512x512 px; Slice 64/100; CT slice; Field of view 299 mm wide, 4.00 mm slice spacing 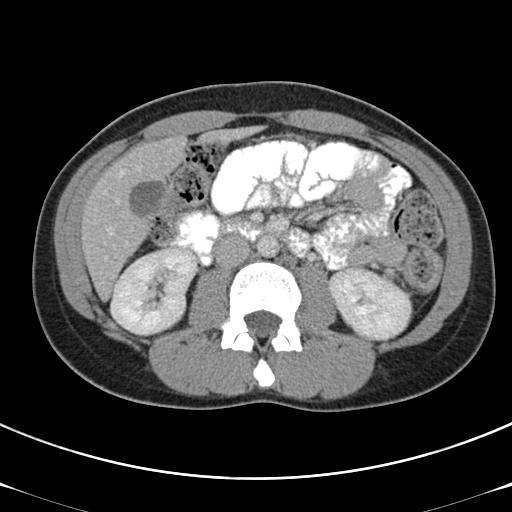

The colon tumor is located at (x1=404, y1=253, x2=443, y2=292).